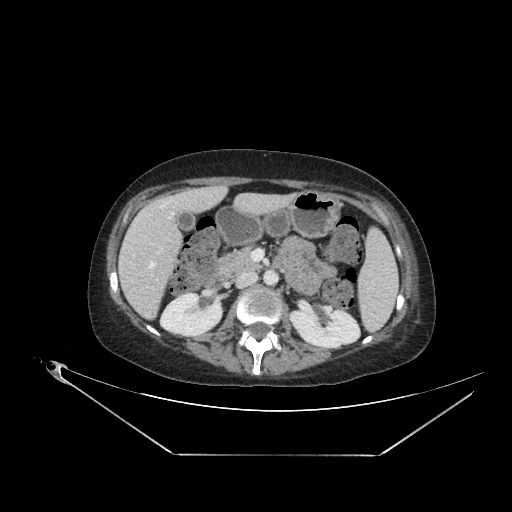
CT image

{"kidney": ["rect(291, 306, 359, 347)", "rect(161, 294, 221, 335)"], "liver": ["rect(117, 185, 226, 321)"]}